512x512; CT scan slice
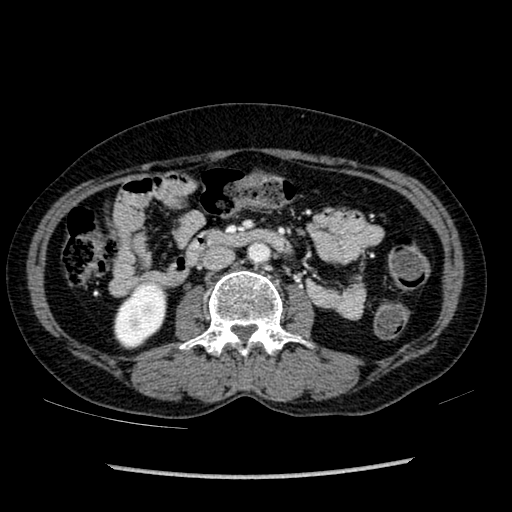
The kidney lies within 115:282:164:345.